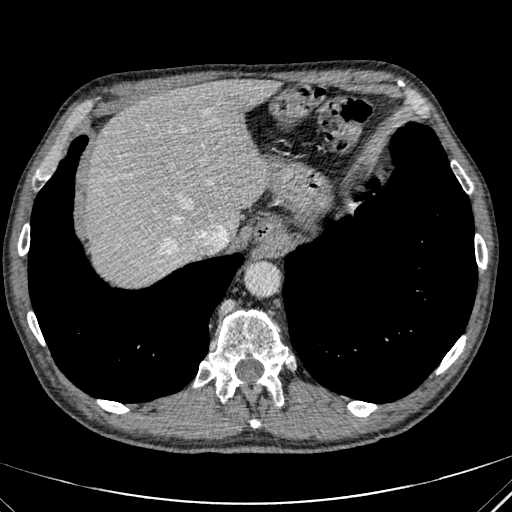
CT scan slice

The liver is located at rect(87, 79, 279, 286).